Image size 240x240.
FLAIR MR.
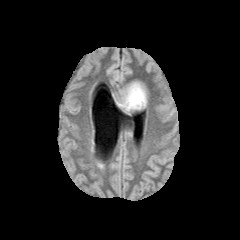
T1-weighted MR image.
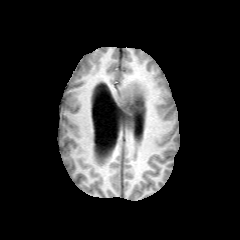
Post-contrast T1-weighted MR image.
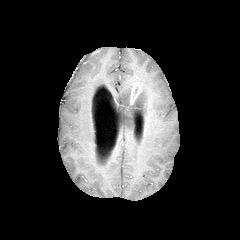
T2-weighted MR.
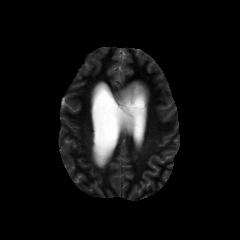
The edema appears at 112:78:149:114. The enhancing tumor is at 128:83:141:107. The non-enhancing tumor core is bounded by 132:96:143:111.